Image size 512x512, Abdomen, CT scan slice
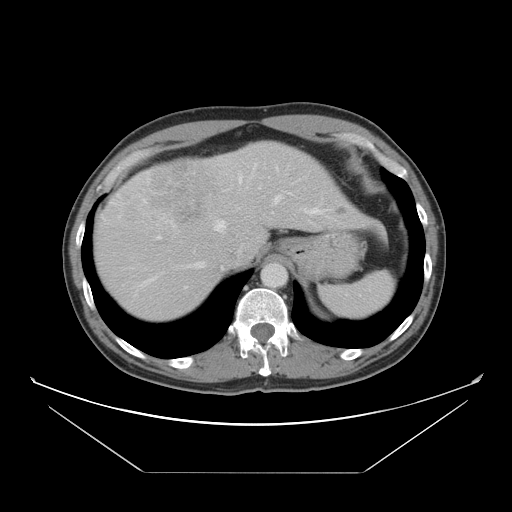
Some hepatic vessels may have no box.
13 hepatic vessel regions are bounded by x1=157, y1=236, x2=160, y2=239; x1=195, y1=262, x2=205, y2=267; x1=288, y1=192, x2=292, y2=195; x1=214, y1=220, x2=225, y2=232; x1=236, y1=206, x2=238, y2=208; x1=304, y1=207, x2=326, y2=214; x1=327, y1=216, x2=329, y2=217; x1=271, y1=212, x2=273, y2=213; x1=222, y1=189, x2=229, y2=191; x1=143, y1=278, x2=154, y2=284; x1=239, y1=177, x2=241, y2=181; x1=273, y1=195, x2=282, y2=203; x1=187, y1=265, x2=190, y2=266. The liver tumor is bounded by x1=149, y1=162, x2=217, y2=223.